Slice 200 of 432 | CT slice

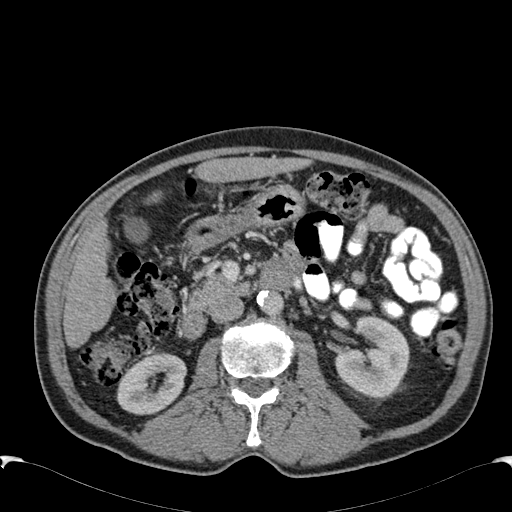

{"kidney": ["117, 354, 185, 414", "336, 317, 408, 397"], "liver": ["196, 157, 311, 182", "146, 189, 162, 203", "64, 218, 116, 347"]}